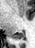
Hippocampus, 35x48, MR

Annotated regions:
* posterior hippocampus: box=[13, 32, 24, 39]